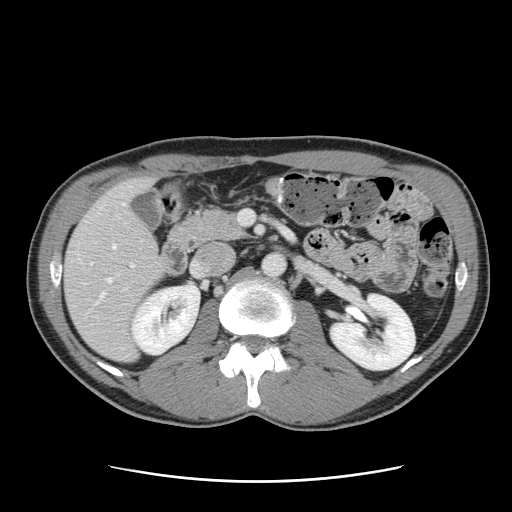 Liver. CT. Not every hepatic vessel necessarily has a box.
Hepatic vessel = bbox=[107, 277, 111, 281]; bbox=[131, 264, 133, 266]; bbox=[94, 293, 103, 304]; bbox=[113, 245, 115, 248]; bbox=[122, 203, 124, 205].